FLAIR MR.
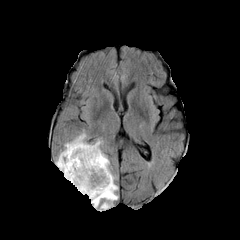
T1-weighted MR image.
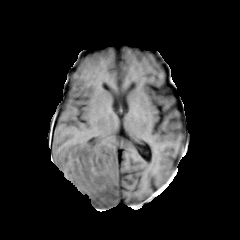
Post-contrast T1-weighted MR.
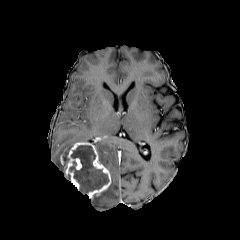
T2-weighted magnetic resonance.
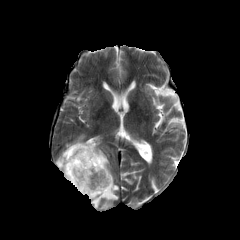
Image size 240x240; Head
4 edema regions are located at bbox=[55, 134, 89, 179]; bbox=[78, 161, 106, 191]; bbox=[91, 139, 117, 209]; bbox=[76, 146, 91, 159]. The non-enhancing tumor core is located at bbox=[70, 146, 95, 192]. The enhancing tumor is located at bbox=[64, 142, 111, 198].